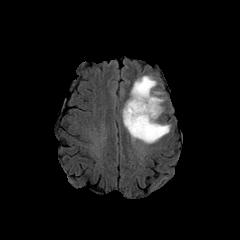
FLAIR MR.
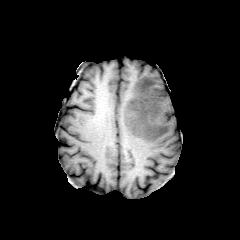
T1-weighted MR of the same slice.
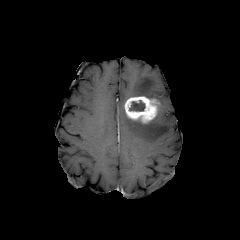
Post-contrast T1-weighted MR image of the same slice.
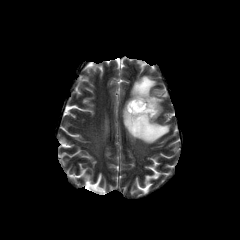
T2-weighted MRI.
Head.
Non-enhancing tumor core at bbox=[129, 100, 144, 110].
Enhancing tumor at bbox=[124, 95, 160, 124].
Edema at bbox=[122, 106, 170, 144]; bbox=[131, 75, 163, 102].